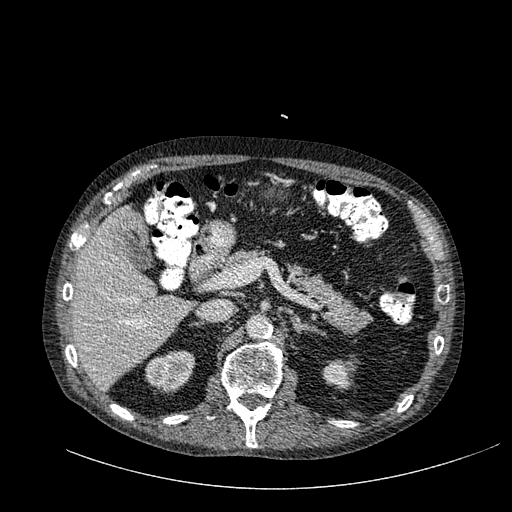
CT
<segmentation>
  <liver>(74,205,191,389)</liver>
  <liver_lesion>(107,213,146,260)</liver_lesion>
  <kidney>(323,359,356,389), (145,350,195,392)</kidney>
</segmentation>